FLAIR MRI.
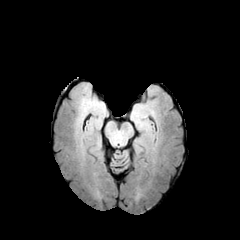
T1-weighted MR image.
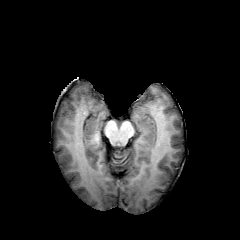
Post-contrast T1-weighted magnetic resonance.
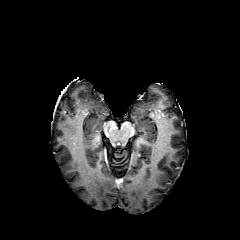
T2-weighted MR.
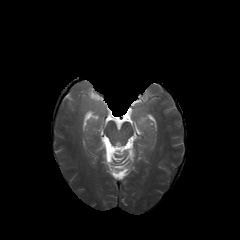
Brain, Image size 240x240
edema:
  - <bbox>81, 101, 104, 119</bbox>